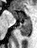

Hippocampus; MR
{
  "posterior_hippocampus": [
    "(left=18, top=21, right=31, bottom=34)"
  ],
  "anterior_hippocampus": [
    "(left=20, top=15, right=22, bottom=17)",
    "(left=10, top=10, right=17, bottom=18)",
    "(left=22, top=15, right=30, bottom=20)"
  ]
}